Field of view 400x400 mm | Computed tomography | Slice 102 of 271 | 512x512
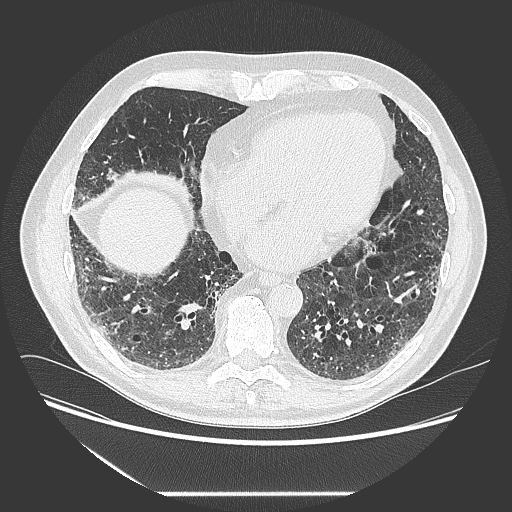
Lung tumor at {"x1": 343, "y1": 213, "x2": 390, "y2": 267}.